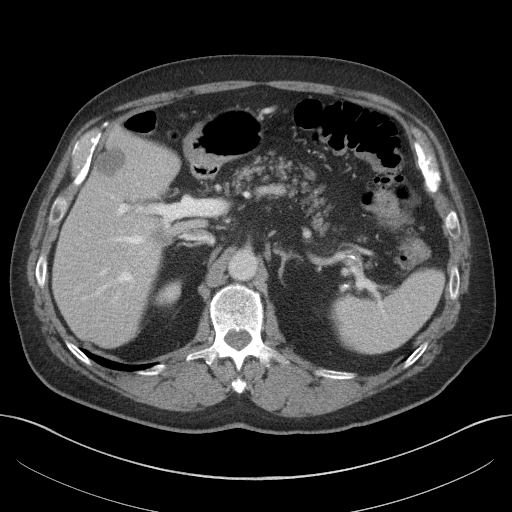 CT slice, Liver

Kidney: bounding box {"x1": 160, "y1": 287, "x2": 177, "y2": 300}.
Liver: bounding box {"x1": 53, "y1": 129, "x2": 176, "y2": 346}.
Focal liver lesion: bounding box {"x1": 153, "y1": 229, "x2": 169, "y2": 245}, {"x1": 96, "y1": 148, "x2": 126, "y2": 175}.